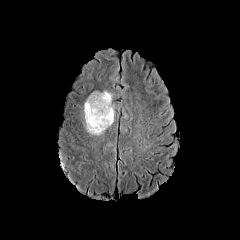
FLAIR magnetic resonance.
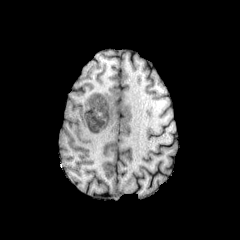
T1-weighted magnetic resonance.
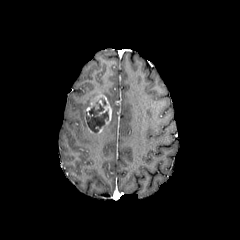
Post-contrast T1-weighted MRI.
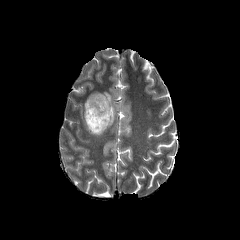
T2-weighted MRI.
240x240 px. Head.
edema: l=83, t=91, r=100, b=115; l=102, t=90, r=112, b=105; l=108, t=106, r=114, b=126 | non-enhancing tumor core: l=84, t=97, r=109, b=135 | enhancing tumor: l=86, t=94, r=111, b=124